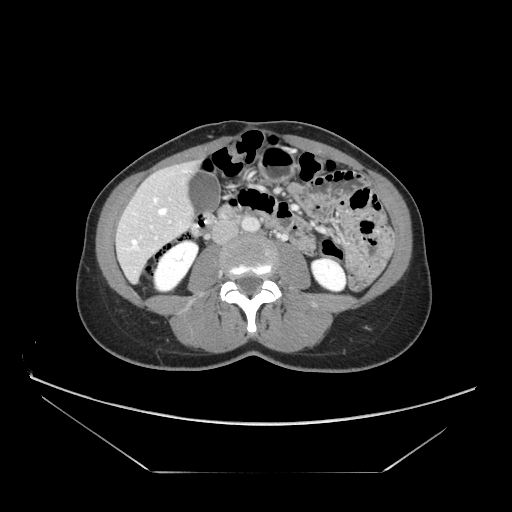 Image size 512x512, CT image

The pancreas is bounded by box(219, 204, 234, 218).